CT, Pelvis

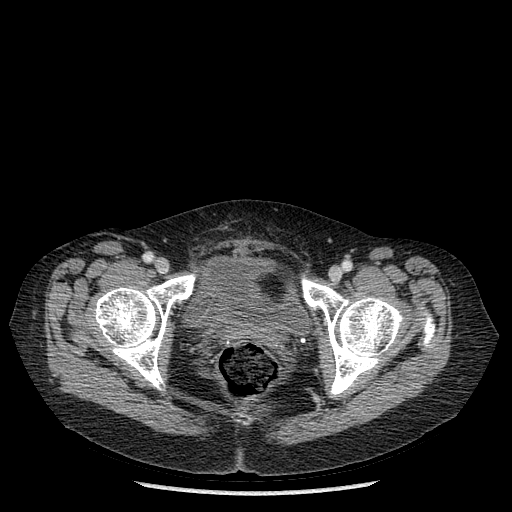

urinary bladder: (left=190, top=255, right=302, bottom=343) | bone: (left=419, top=312, right=435, bottom=347), (left=301, top=278, right=405, bottom=397), (left=91, top=274, right=195, bottom=389)